Brain.
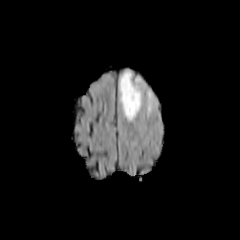
FLAIR MR image.
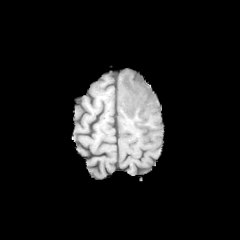
T1-weighted magnetic resonance.
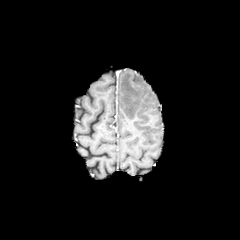
Post-contrast T1-weighted magnetic resonance.
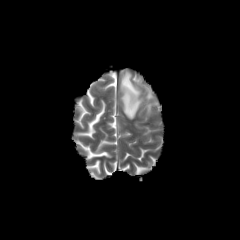
T2-weighted MR.
edema: (120,69,142,120)